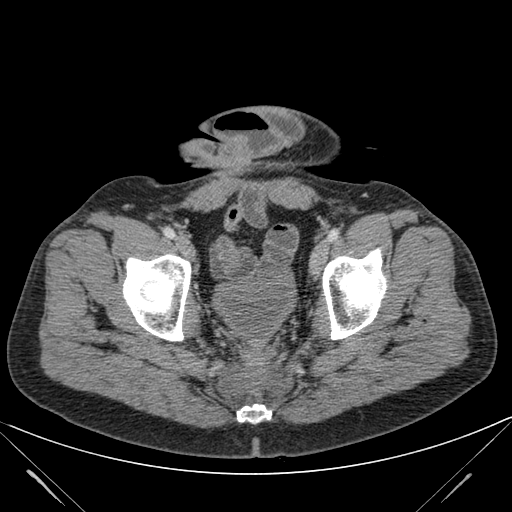

CT image; Lower abdomen
{
  "urinary_bladder": [
    "x1=212 y1=257 x2=296 y2=339"
  ]
}